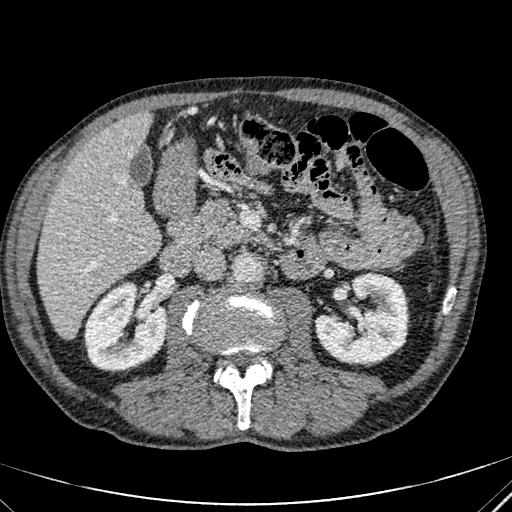 CT slice, Abdomen

* liver: region(37, 111, 159, 339)
* kidney: region(85, 285, 165, 369); region(316, 274, 406, 361)